Computed tomography | 512x512 px | Field of view 344x344 mm | Slice 186/466 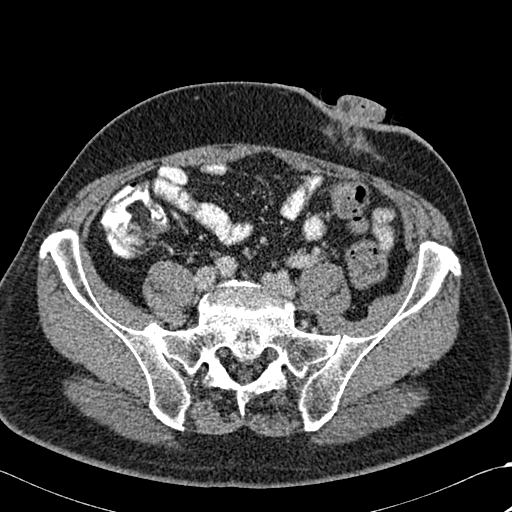
bone:
  - box(40, 229, 459, 430)